Slice 257/422, CT, Image size 512x512, Abdomen, Field of view 353x353 mm
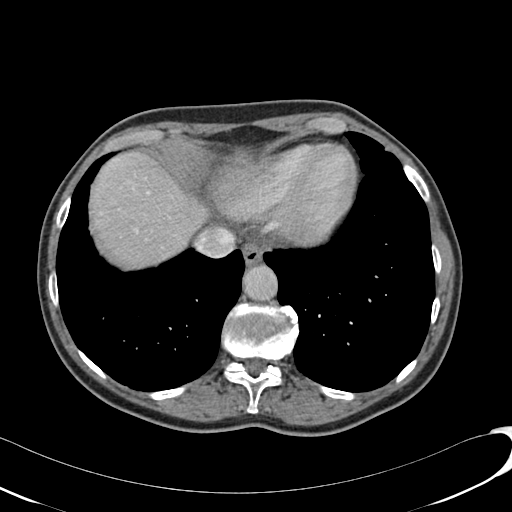 - liver: [233, 153, 247, 165], [91, 153, 208, 267]